CT. Slice 306/696. 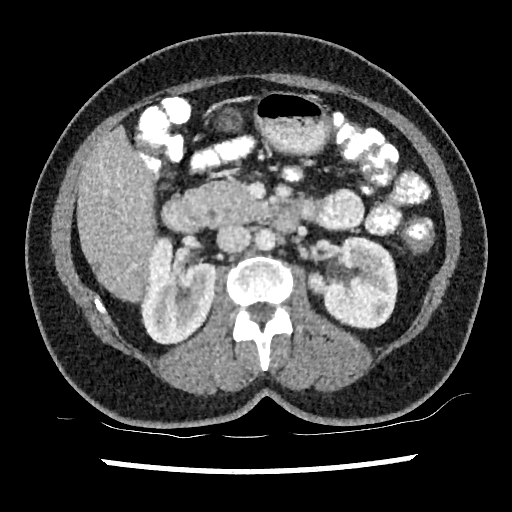 kidney: 142,239,215,343; 311,238,396,327 | liver lesion: 93,263,100,273 | liver: 78,127,155,299